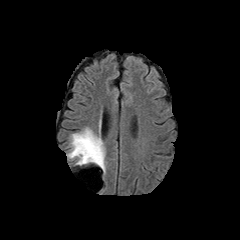
FLAIR MRI.
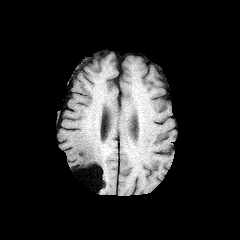
T1-weighted MR.
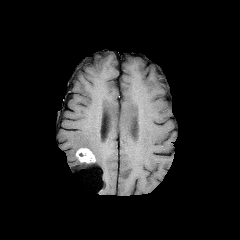
Same slice, post-contrast T1-weighted MR.
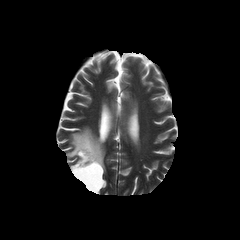
T2-weighted MR of the same slice.
Head; 240x240
<segmentation>
  <non-enhancing_tumor_core>77 149 103 169</non-enhancing_tumor_core>
  <enhancing_tumor>76 148 96 163</enhancing_tumor>
  <edema>66 126 107 175</edema>
</segmentation>